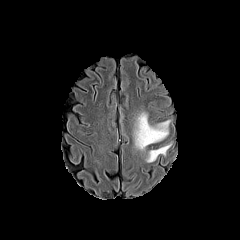
FLAIR MR.
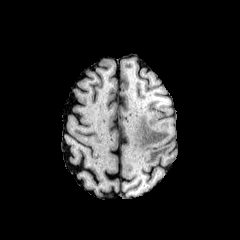
T1-weighted MR.
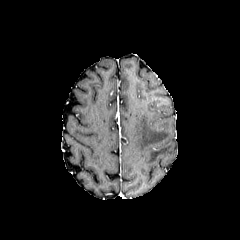
Post-contrast T1-weighted magnetic resonance.
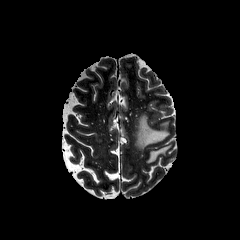
T2-weighted magnetic resonance of the same slice.
240x240 px
<segmentation>
  <edema>box=[147, 146, 170, 162]; box=[135, 113, 169, 149]</edema>
</segmentation>